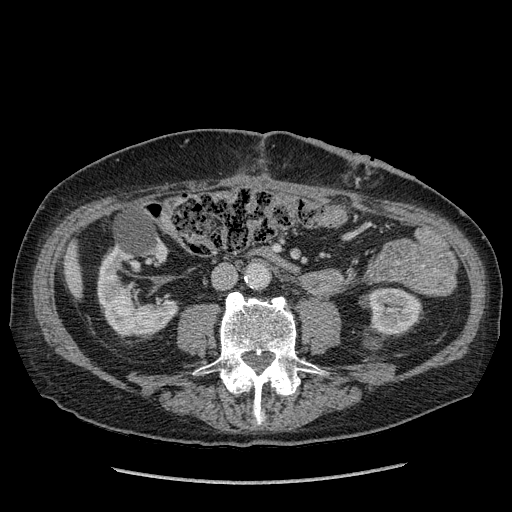
512x512 px; CT image
liver:
  - (64, 240, 81, 298)
kidney:
  - (155, 241, 166, 262)
  - (368, 288, 421, 334)
  - (98, 246, 176, 334)